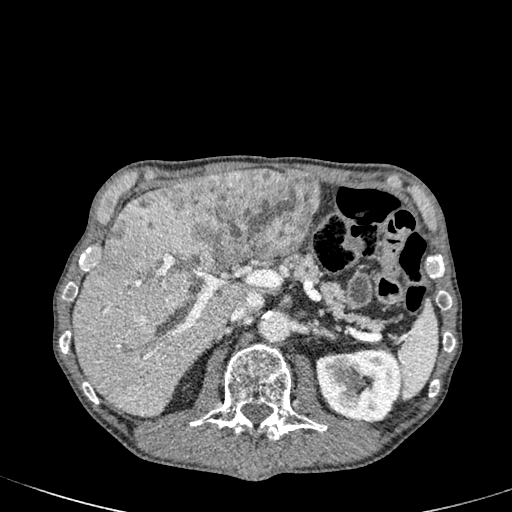 512x512 px | CT
liver:
  - x1=72 y1=186 x2=246 y2=416
hepatic_lesion:
  - x1=140 y1=195 x2=150 y2=207
  - x1=108 y1=227 x2=121 y2=237
  - x1=164 y1=169 x2=318 y2=270
kidney:
  - x1=315 y1=350 x2=405 y2=421